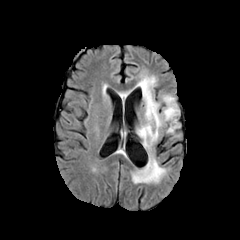
FLAIR MR image.
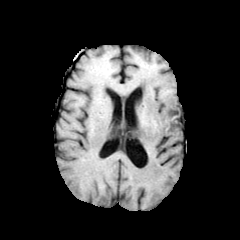
T1-weighted magnetic resonance.
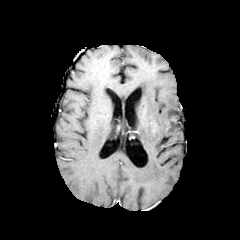
Post-contrast T1-weighted magnetic resonance.
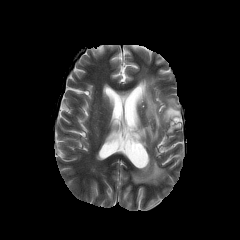
T2-weighted MRI of the same slice.
Brain | Image size 240x240
Edema = [132,75,179,183].